CT scan slice. 512x512.
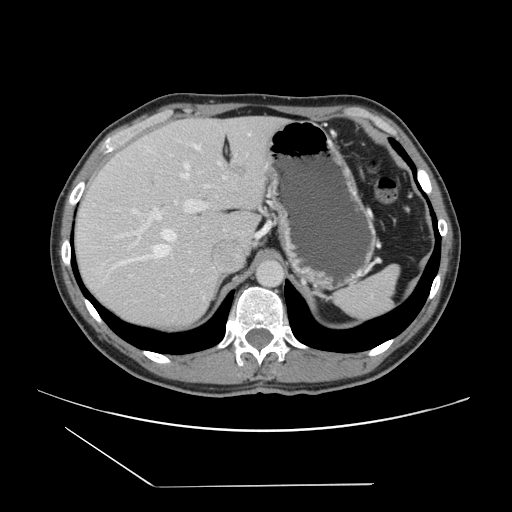

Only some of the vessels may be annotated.
liver_tumor:
  - (x1=231, y1=163, x2=244, y2=177)
hepatic_vessel:
  - (x1=201, y1=203, x2=207, y2=209)
  - (x1=206, y1=185, x2=212, y2=187)
  - (x1=184, y1=205, x2=184, y2=210)
  - (x1=146, y1=146, x2=148, y2=150)
  - (x1=159, y1=210, x2=161, y2=213)
  - (x1=129, y1=244, x2=135, y2=248)
  - (x1=137, y1=240, x2=138, y2=242)
  - (x1=181, y1=163, x2=188, y2=177)
  - (x1=152, y1=246, x2=153, y2=249)
  - (x1=115, y1=235, x2=120, y2=237)
  - (x1=248, y1=133, x2=250, y2=135)
  - (x1=132, y1=208, x2=134, y2=209)
  - (x1=167, y1=241, x2=172, y2=242)